Computed tomography. Abdomen. Slice index 77.
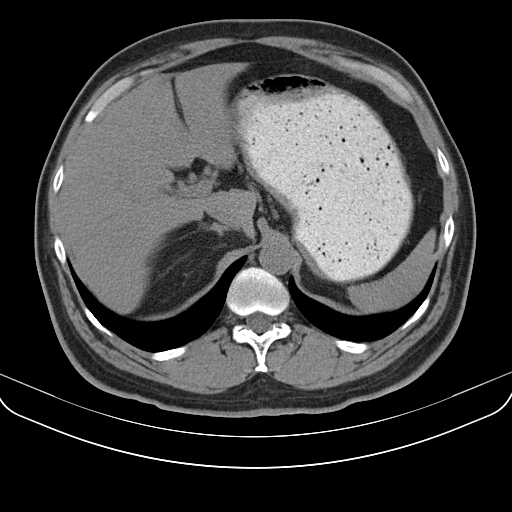

Spleen: 352, 237, 434, 313.